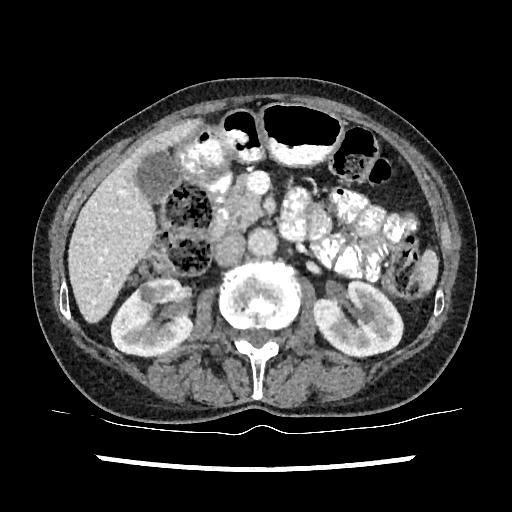 CT
{"kidney": ["(314,282,403,355)", "(112,277,192,355)"], "liver": ["(69,120,196,322)"]}